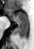
Medial temporal lobe; MR image
Anterior hippocampus = <box>7,9,27,20</box>.
Posterior hippocampus = <box>15,21,27,37</box>.